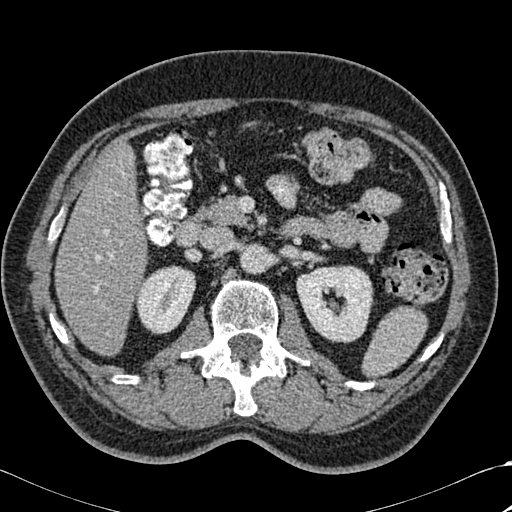 CT. Liver. <segmentation>
  <liver>{"x1": 56, "y1": 147, "x2": 148, "y2": 355}</liver>
  <kidney>{"x1": 297, "y1": 267, "x2": 371, "y2": 341}, {"x1": 138, "y1": 267, "x2": 194, "y2": 332}</kidney>
  <bone>{"x1": 443, "y1": 218, "x2": 451, "y2": 241}, {"x1": 113, "y1": 375, "x2": 138, "y2": 383}, {"x1": 347, "y1": 382, "x2": 372, "y2": 390}, {"x1": 181, "y1": 281, "x2": 308, "y2": 415}, {"x1": 422, "y1": 337, "x2": 441, "y2": 360}, {"x1": 48, "y1": 222, "x2": 60, "y2": 240}, {"x1": 50, "y1": 316, "x2": 67, "y2": 343}</bone>
</segmentation>